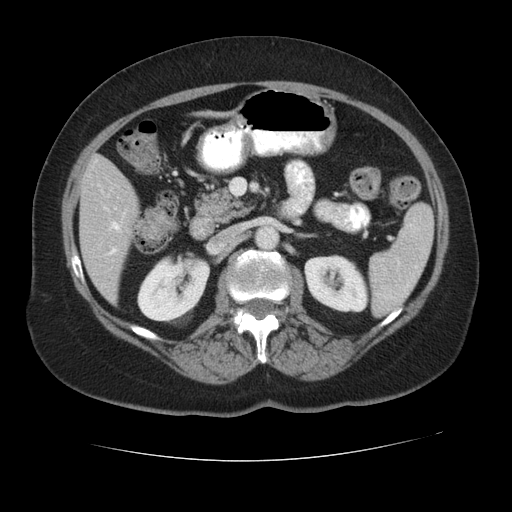 Computed tomography. {
  "pancreas": [
    "(left=195, top=188, right=249, bottom=223)"
  ]
}